Head | Image width 240 mm
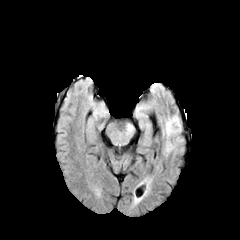
FLAIR MR image.
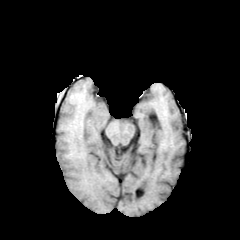
Same slice, T1-weighted magnetic resonance.
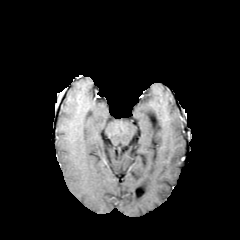
Post-contrast T1-weighted MR image.
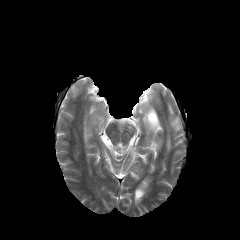
T2-weighted MR image of the same slice.
The edema lies within [164,118,179,152].